512x512; Slice 16/34; CT image 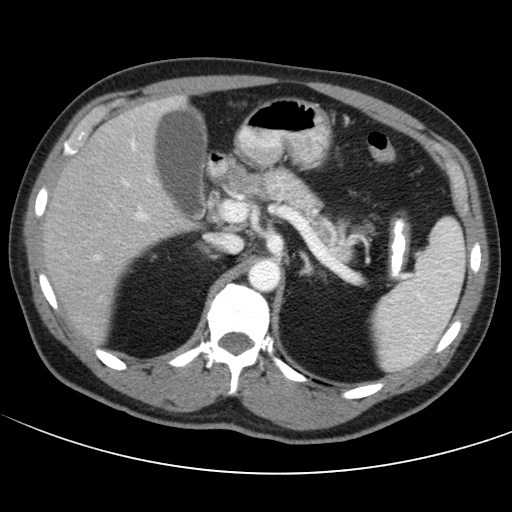 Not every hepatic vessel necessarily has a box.
3 hepatic vessel regions are located at left=95, top=255, right=99, bottom=258; left=131, top=142, right=134, bottom=147; left=136, top=209, right=144, bottom=217.